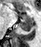

41x47 px; Medial temporal lobe; MR image

Anterior hippocampus — <bbox>16, 14, 19, 16</bbox>, <bbox>19, 15, 33, 19</bbox>.
Posterior hippocampus — <bbox>19, 20, 32, 31</bbox>.